Image size 36x42 | MRI 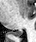
Segmented structures:
* posterior hippocampus: bbox(9, 30, 23, 36)